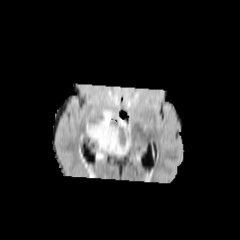
FLAIR magnetic resonance.
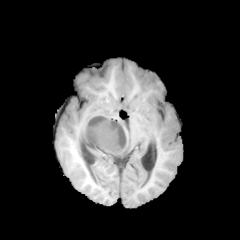
T1-weighted MR image of the same slice.
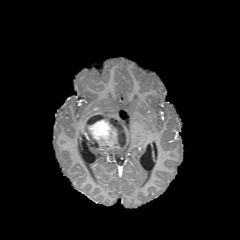
Post-contrast T1-weighted magnetic resonance of the same slice.
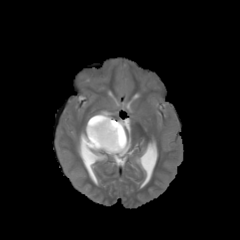
T2-weighted magnetic resonance.
The non-enhancing tumor core is located at bbox(83, 112, 129, 154). The edema is bounded by bbox(109, 147, 128, 156). The enhancing tumor is at bbox(87, 119, 119, 151).